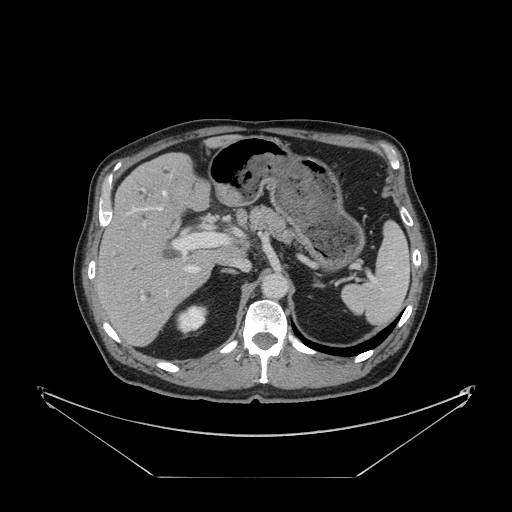 CT slice, Liver

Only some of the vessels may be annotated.
Hepatic vessel: bounding box <box>132,207,137,211</box>, <box>143,223,145,226</box>, <box>186,266,197,272</box>, <box>173,232,227,255</box>, <box>155,207,161,210</box>, <box>166,290,167,292</box>, <box>141,296,144,300</box>, <box>163,192,165,195</box>, <box>143,208,148,209</box>.